Liver, CT scan slice
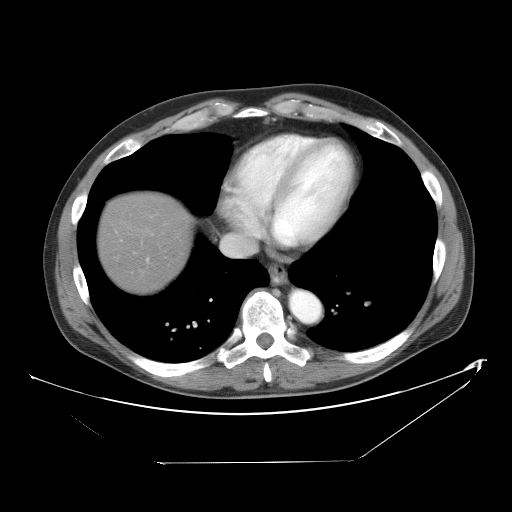
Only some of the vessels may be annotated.
<segmentation>
  <hepatic_vessel>146:258:147:260</hepatic_vessel>
</segmentation>